MR image.

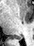 posterior_hippocampus:
  - bbox(16, 36, 22, 39)